Image size 512x512; CT scan slice; Slice index 17; Liver

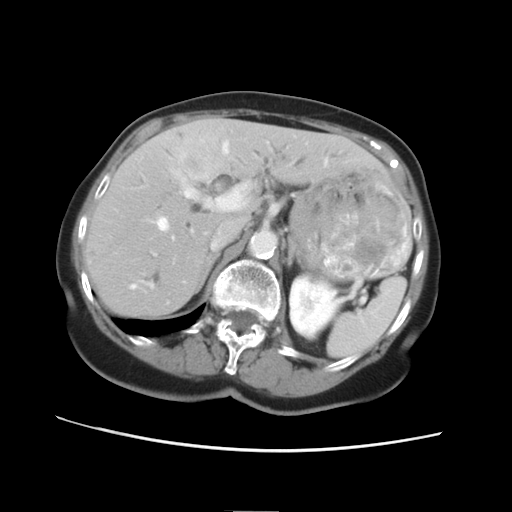
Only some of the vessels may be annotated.
Hepatic vessel = 204:182:249:211, 174:171:198:198, 158:218:166:229.
Liver tumor = 176:136:215:182.